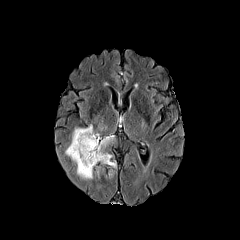
FLAIR MRI.
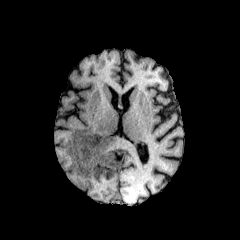
T1-weighted MR.
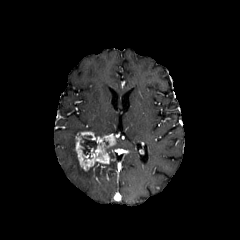
Post-contrast T1-weighted MR image.
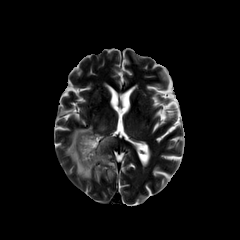
T2-weighted MRI of the same slice.
240x240, Head
non-enhancing_tumor_core:
  - {"x1": 80, "y1": 135, "x2": 97, "y2": 155}
edema:
  - {"x1": 65, "y1": 125, "x2": 116, "y2": 181}
enhancing_tumor:
  - {"x1": 75, "y1": 131, "x2": 115, "y2": 171}